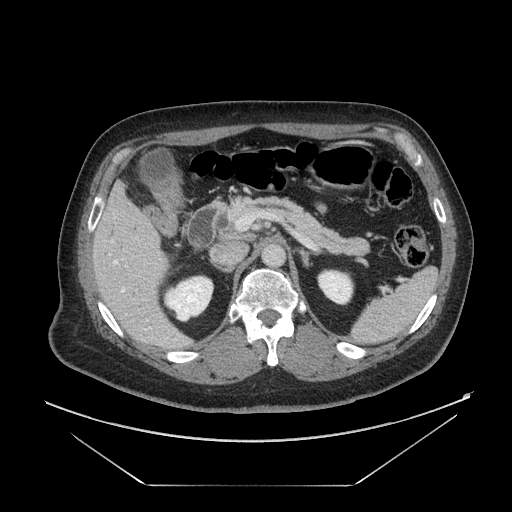

512x512. CT slice.
Pancreas: left=213, top=197, right=369, bottom=256.